Computed tomography

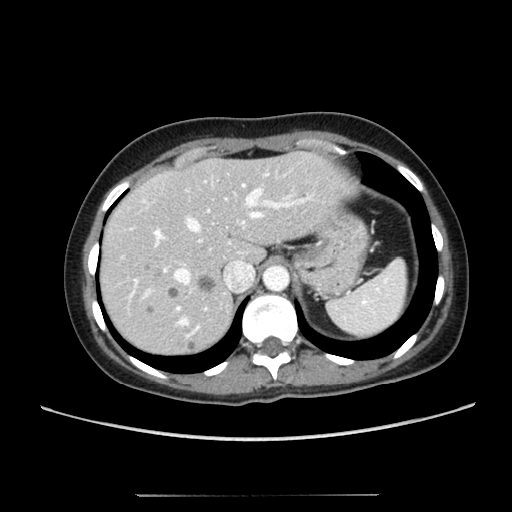 liver:
  - 101,150,358,354
liver_lesion:
  - 197,273,215,292
  - 168,287,179,297
  - 187,341,196,350
  - 145,305,154,313